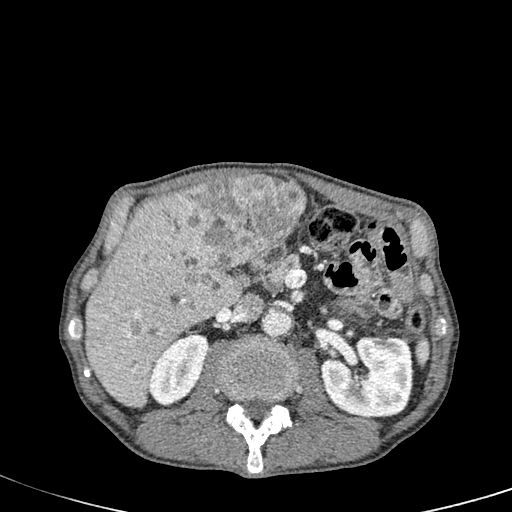
CT image. The liver appears at 85,191,240,407. 2 focal liver lesion regions appear at 184,175,306,270; 184,269,208,284. 2 kidney regions appear at 148,335,207,404; 322,338,411,416.